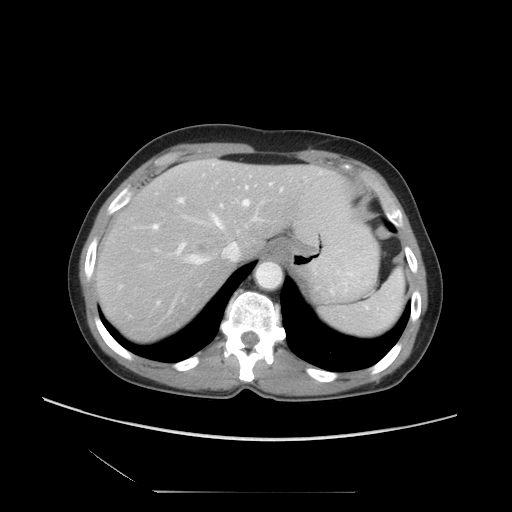 CT slice
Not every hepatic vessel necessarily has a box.
<segmentation>
  <hepatic_vessel>(269, 182, 271, 184), (211, 213, 222, 228), (220, 204, 222, 206), (252, 213, 259, 219), (175, 243, 183, 254), (178, 197, 183, 202), (242, 199, 248, 205), (280, 187, 282, 190), (186, 254, 204, 263), (152, 224, 157, 228)</hepatic_vessel>
</segmentation>